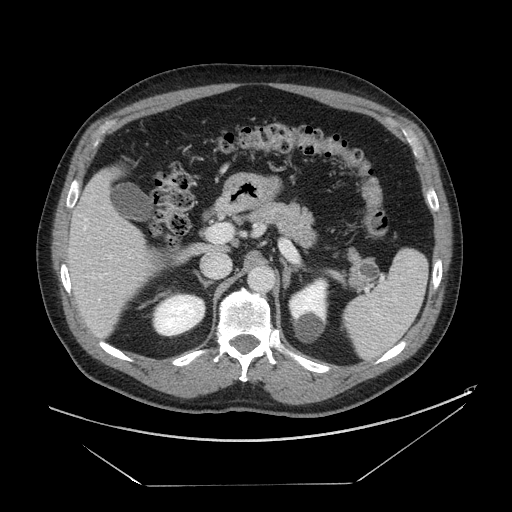

512x512 | CT image

Pancreas = [346,248,373,288], [247,202,316,247].
Pancreatic tumor = [356,260,380,283].